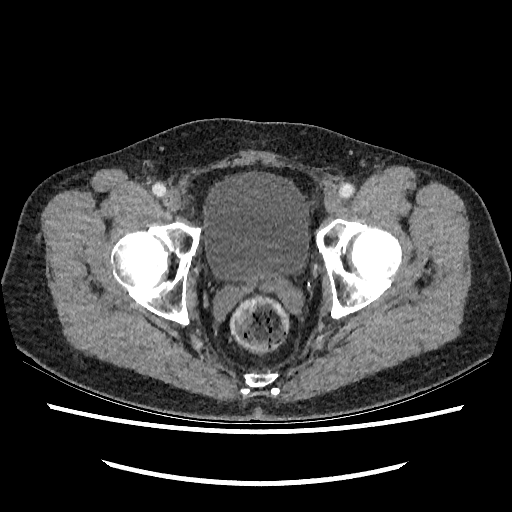 CT slice, Pelvis, 512x512 px
urinary_bladder:
  - [200, 170, 310, 280]